Slice 110/155.
FLAIR MR image.
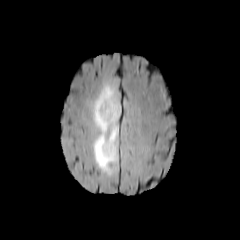
T1-weighted MRI.
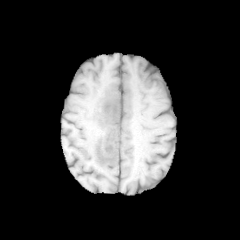
Post-contrast T1-weighted MRI.
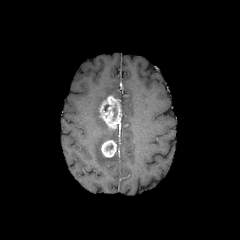
T2-weighted MR image.
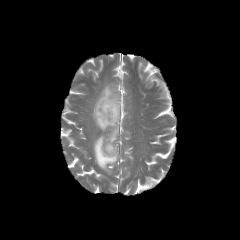
2 enhancing tumor regions are located at (x1=100, y1=95, x2=122, y2=130), (x1=101, y1=140, x2=116, y2=157). 2 non-enhancing tumor core regions appear at (x1=112, y1=103, x2=117, y2=121), (x1=102, y1=103, x2=111, y2=112). The edema lies within (x1=93, y1=83, x2=119, y2=173).